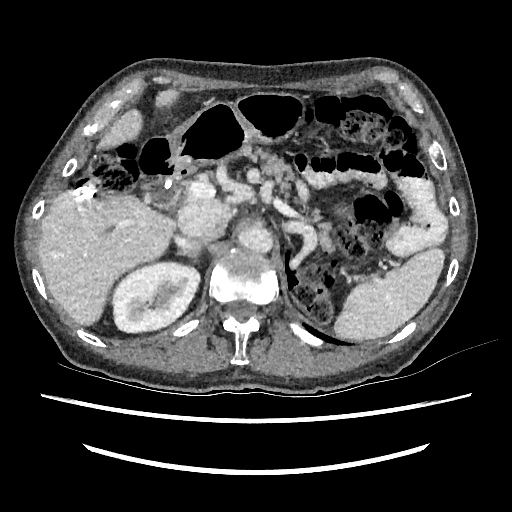
CT image, Image size 512x512
Liver = (x1=158, y1=90, x2=175, y2=107), (x1=40, y1=192, x2=175, y2=324), (x1=99, y1=110, x2=141, y2=148).
Kidney = (x1=113, y1=263, x2=199, y2=332).